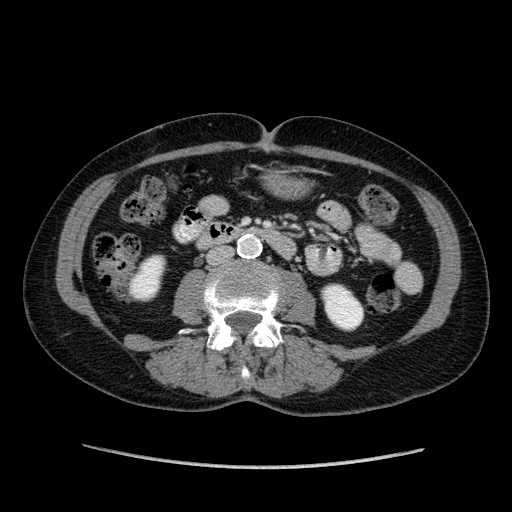

CT scan slice; Abdomen

2 kidney regions are located at x1=325 y1=286 x2=362 y2=328, x1=131 y1=258 x2=161 y2=297.